35x53. Slice 22 of 33. MR image. 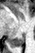
Posterior hippocampus: left=9, top=35, right=23, bottom=47.